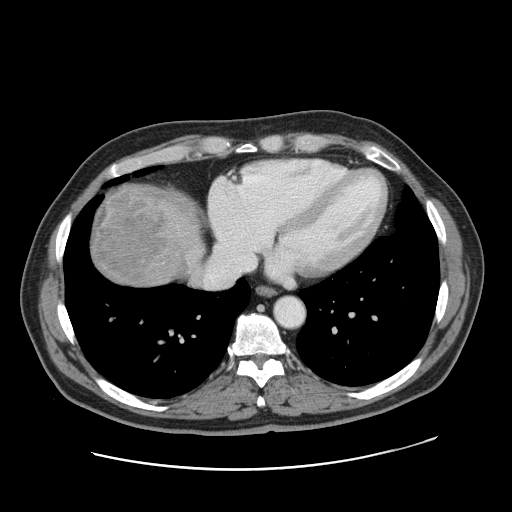 CT. 512x512 px.

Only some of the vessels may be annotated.
Liver tumor = (94, 186, 163, 281).